FLAIR MR image.
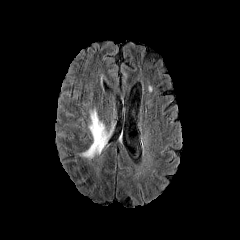
T1-weighted magnetic resonance.
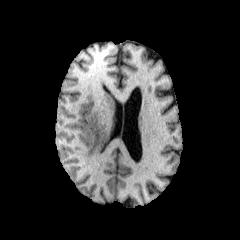
Post-contrast T1-weighted magnetic resonance.
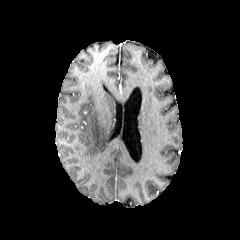
T2-weighted MR image.
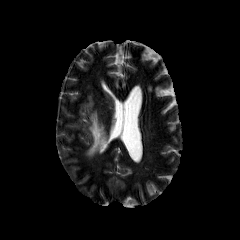
edema: rect(84, 109, 113, 157)